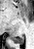
MR image | Medial temporal lobe
posterior_hippocampus:
  - [13,36,23,43]